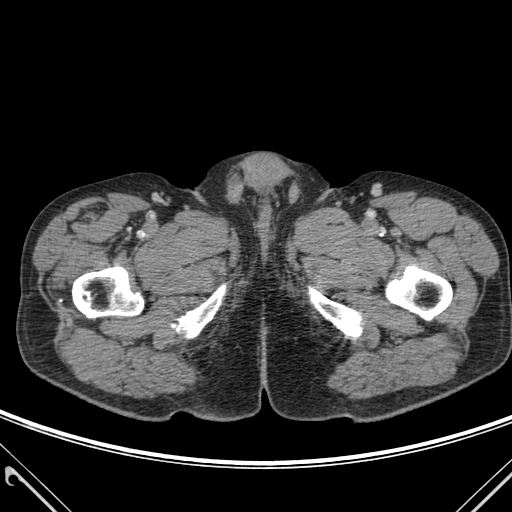
CT. 512x512 px. Bone: 386:266:452:319, 172:285:225:337, 309:288:361:337, 72:267:143:317.